240x240 px. Slice index 65.
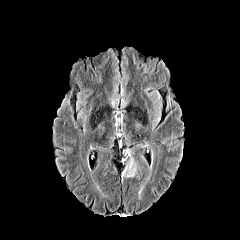
FLAIR MRI.
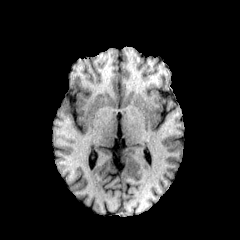
T1-weighted MR image.
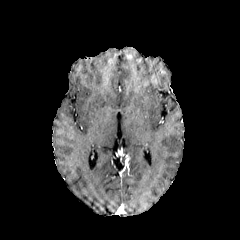
Post-contrast T1-weighted MR.
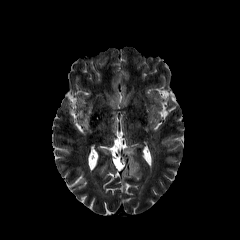
T2-weighted MR image.
edema:
  - x1=122 y1=154 x2=138 y2=177